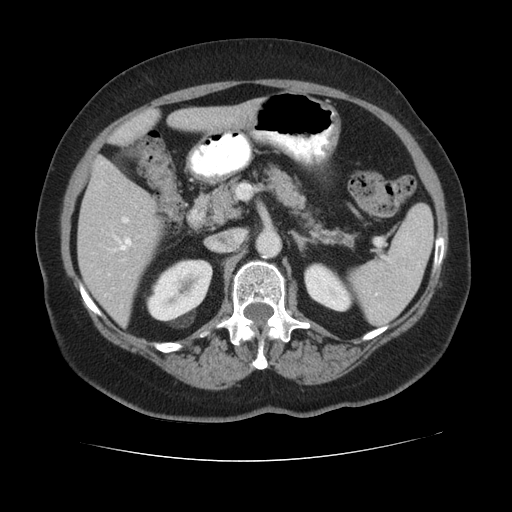 CT scan slice | Abdomen
pancreas: bbox=[206, 181, 239, 225]; bbox=[266, 169, 352, 244] | pancreatic tumor: bbox=[214, 204, 225, 224]